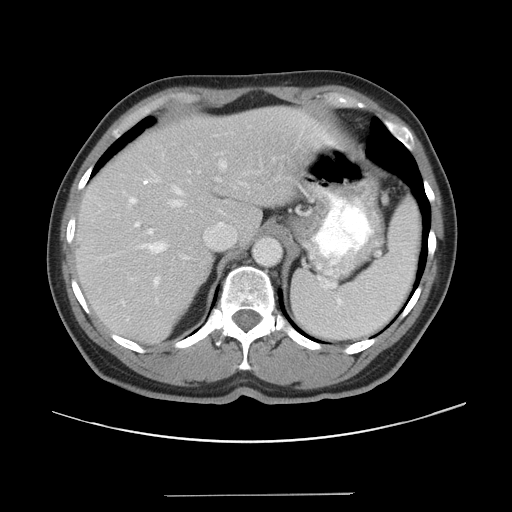

CT image; Liver; Image size 512x512
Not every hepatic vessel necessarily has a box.
hepatic vessel: <box>135,223,138,226</box>, <box>174,188,182,194</box>, <box>148,229,152,233</box>, <box>130,198,136,203</box>, <box>144,178,159,183</box>, <box>138,243,166,252</box>, <box>216,178,220,180</box>, <box>154,277,159,286</box>, <box>168,200,184,206</box>, <box>219,161,226,169</box>, <box>183,255,188,259</box>